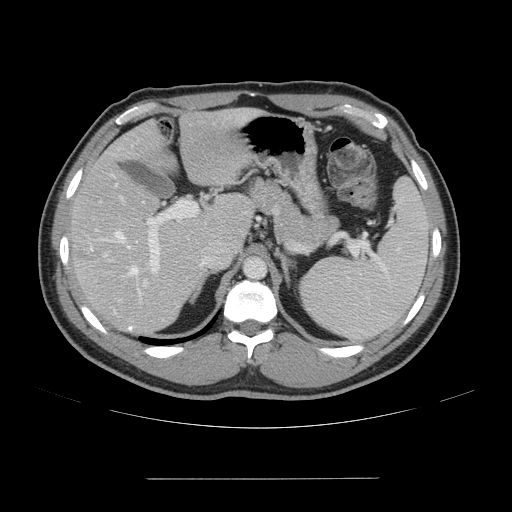
CT, 512x512
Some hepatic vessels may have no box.
The liver tumor is located at 77:252:101:262. 13 hepatic vessel regions are located at 118:299:120:300, 147:218:150:224, 115:231:123:241, 130:267:137:275, 111:174:113:177, 143:280:147:286, 95:229:97:231, 139:291:141:299, 114:310:116:314, 120:196:122:199, 110:259:112:260, 103:254:106:256, 100:239:108:240.